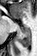 MRI slice. Medial temporal lobe.
posterior_hippocampus:
  - region(18, 28, 31, 47)